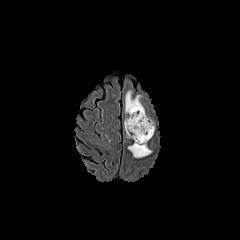
FLAIR MRI.
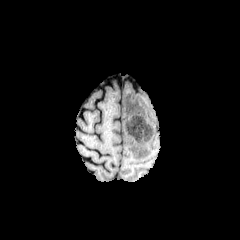
T1-weighted MRI of the same slice.
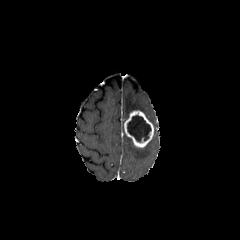
Post-contrast T1-weighted MR.
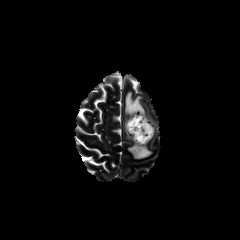
T2-weighted magnetic resonance.
Image size 240x240
Non-enhancing tumor core — [x1=127, y1=115, x2=150, y2=142].
Enhancing tumor — [x1=124, y1=110, x2=154, y2=148].
Edema — [x1=124, y1=91, x2=144, y2=114], [x1=128, y1=145, x2=150, y2=159].